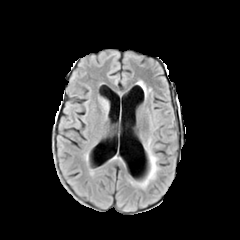
FLAIR MR.
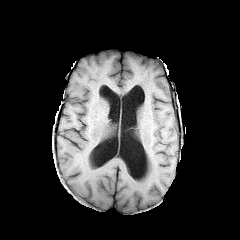
Same slice, T1-weighted MRI.
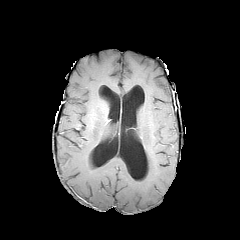
Post-contrast T1-weighted magnetic resonance.
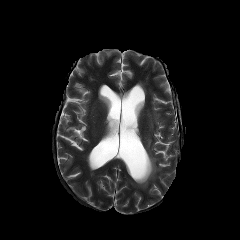
T2-weighted MR image.
Head.
edema:
  - (left=136, top=138, right=160, bottom=187)